Slice index 53; Brain
FLAIR magnetic resonance.
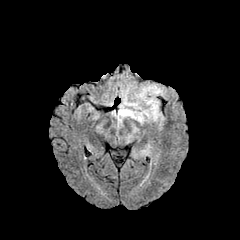
T1-weighted MRI.
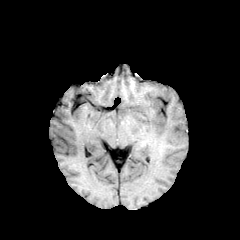
Post-contrast T1-weighted MRI.
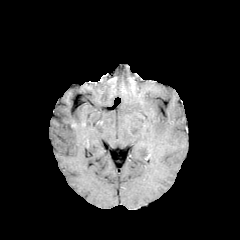
T2-weighted MR.
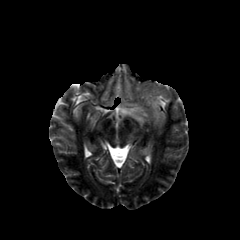
Findings:
- edema: {"x1": 139, "y1": 85, "x2": 160, "y2": 116}